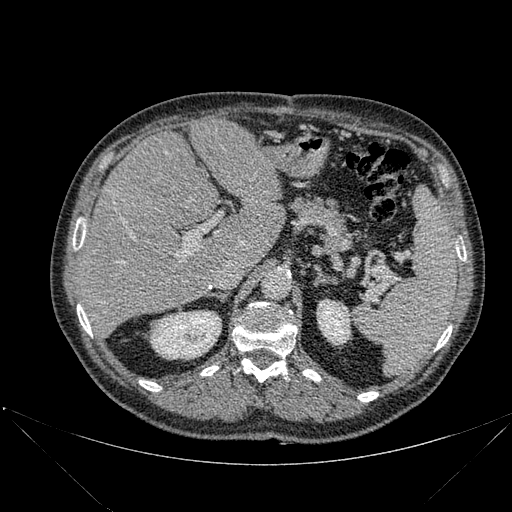

Computed tomography. 9 bone regions are located at (456, 247, 466, 260), (139, 380, 161, 391), (435, 326, 451, 349), (358, 391, 378, 401), (200, 366, 218, 375), (232, 302, 297, 382), (77, 304, 92, 336), (73, 220, 85, 248), (303, 369, 321, 381). 2 kidney regions are bounded by (151, 311, 221, 359), (317, 299, 350, 344). 2 liver regions are bounded by (76, 132, 222, 338), (190, 119, 286, 273).